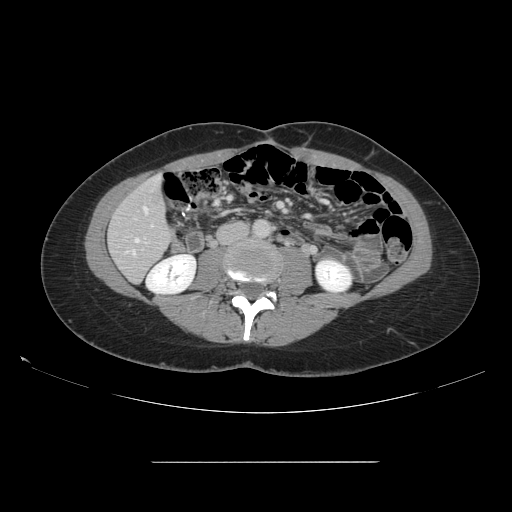
CT scan slice | Liver

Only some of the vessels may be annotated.
6 hepatic vessel regions appear at l=143, t=206, r=147, b=214; l=124, t=250, r=135, b=254; l=151, t=224, r=153, b=226; l=144, t=237, r=148, b=242; l=135, t=238, r=140, b=242; l=153, t=177, r=159, b=182.